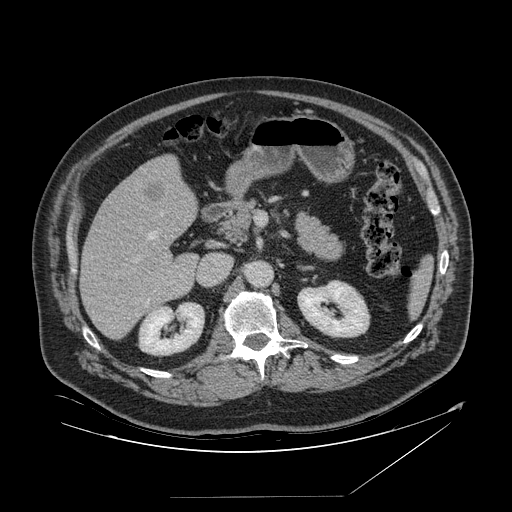

512x512 px. CT scan slice. Segmented structures:
- spleen: 408, 256, 433, 318